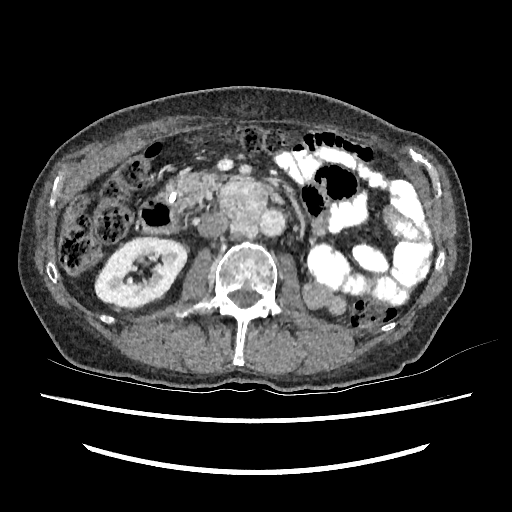 Abdomen, CT slice

Kidney at (95,237,186,307).